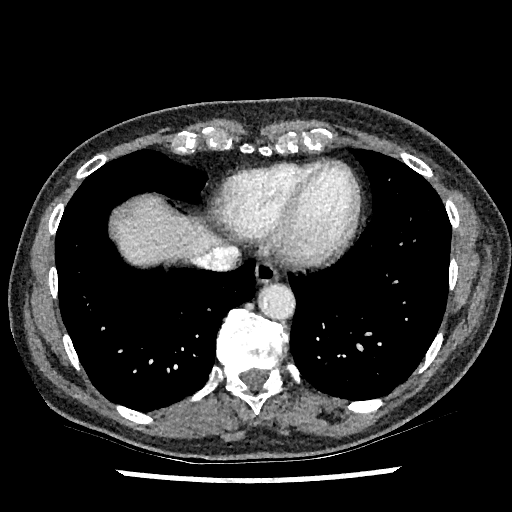 Computed tomography; Abdomen
{
  "liver": [
    "(left=110, top=195, right=220, bottom=265)"
  ]
}